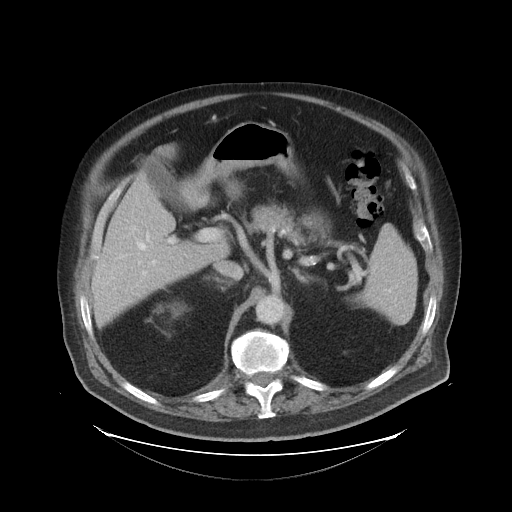
Abdomen | Computed tomography

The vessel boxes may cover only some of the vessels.
* hepatic vessel: (x1=137, y1=242, x2=145, y2=249), (x1=152, y1=260, x2=154, y2=263), (x1=139, y1=253, x2=140, y2=255)